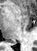
37x51 px | MRI | Hippocampus

The posterior hippocampus is located at (8,41,13,43).